Slice index 142, CT image 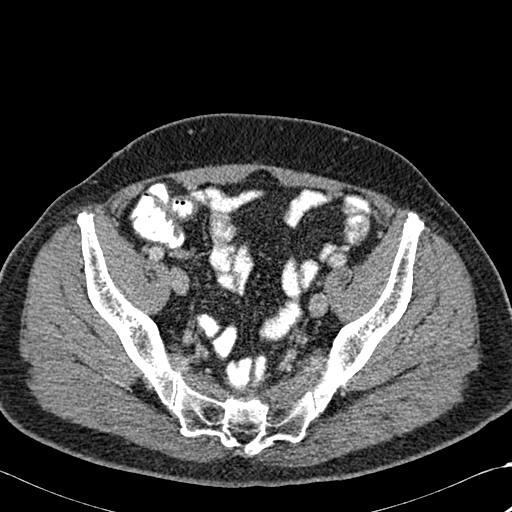

<segmentation>
  <bone>[77,212,423,454]</bone>
</segmentation>